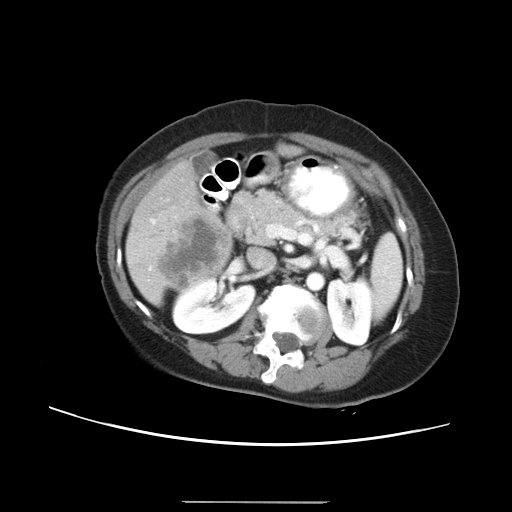 Computed tomography. Liver. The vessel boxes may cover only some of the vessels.
The liver tumor is at x1=160, y1=218, x2=227, y2=283.